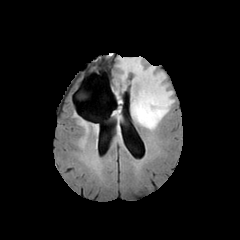
FLAIR magnetic resonance.
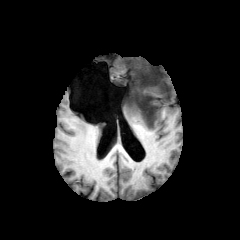
T1-weighted MR image.
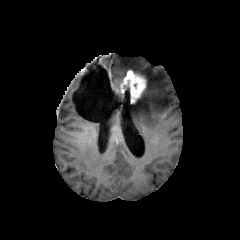
Post-contrast T1-weighted MRI.
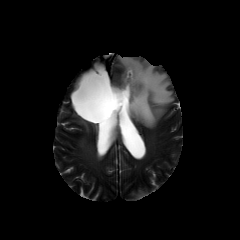
T2-weighted magnetic resonance.
The enhancing tumor is bounded by box(116, 69, 145, 103). 2 non-enhancing tumor core regions appear at box(120, 86, 133, 104); box(126, 68, 149, 103). The edema is bounded by box(117, 58, 174, 130).